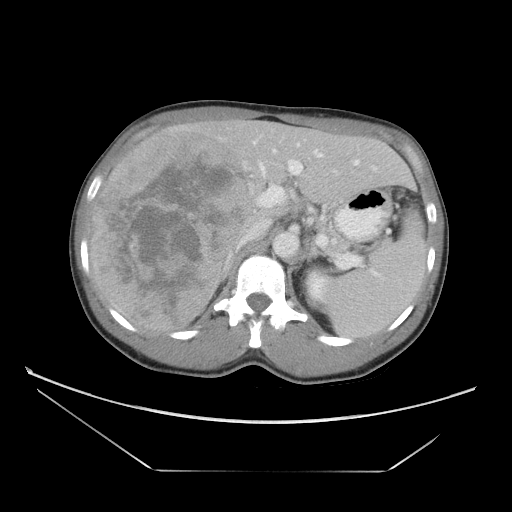 Computed tomography
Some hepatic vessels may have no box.
Segmented structures:
- liver tumor: x1=89 y1=127 x2=266 y2=333
- hepatic vessel: x1=287 y1=159 x2=301 y2=173, x1=272 y1=149 x2=276 y2=153, x1=272 y1=187 x2=281 y2=197, x1=319 y1=154 x2=321 y2=155, x1=259 y1=196 x2=261 y2=204